Liver, CT image, Slice 28 of 131

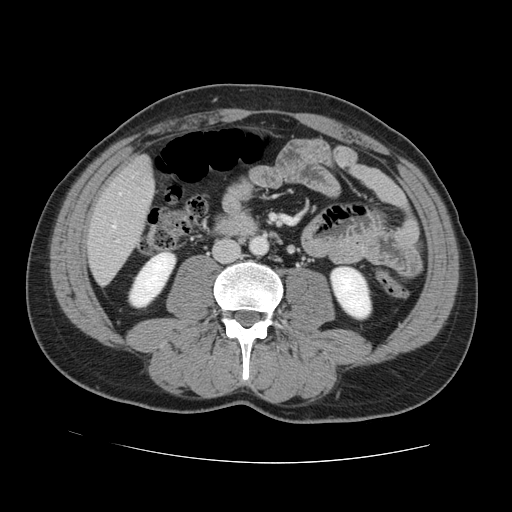
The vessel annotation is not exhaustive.
hepatic_vessel:
  - 119:193:120:194
  - 112:221:115:229
  - 116:240:118:241
  - 130:242:131:243